Abdomen, CT, Slice 15 of 42
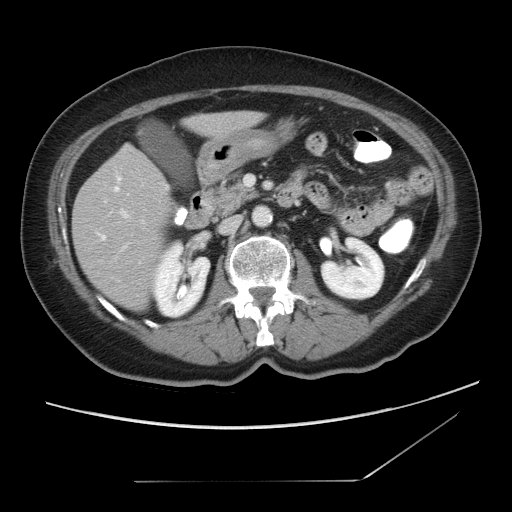 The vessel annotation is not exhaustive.
4 hepatic vessel regions are located at (left=142, top=221, right=143, bottom=222), (left=117, top=177, right=121, bottom=181), (left=114, top=187, right=119, bottom=191), (left=98, top=234, right=105, bottom=240).